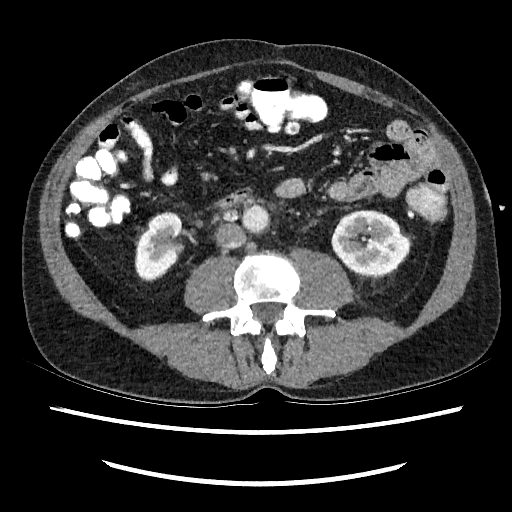

Computed tomography

• kidney: rect(136, 214, 181, 278); rect(332, 211, 408, 274)